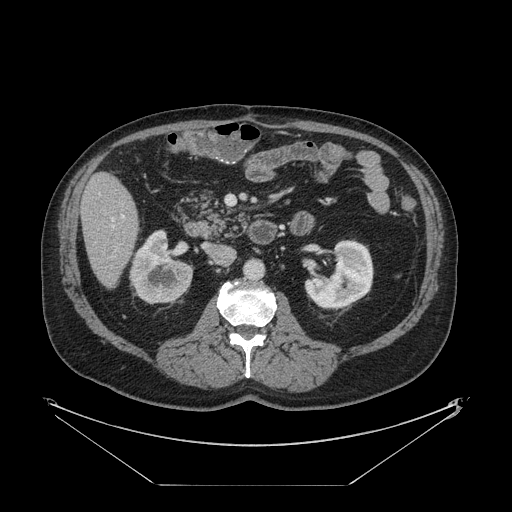 CT.
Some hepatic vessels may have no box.
Segmented structures:
- hepatic vessel: <bbox>121, 215, 123, 217</bbox>